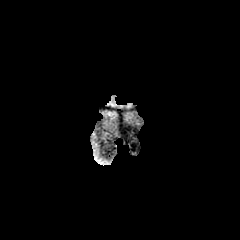
FLAIR MR image.
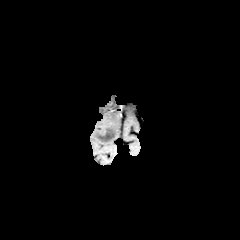
Same slice, T1-weighted MR.
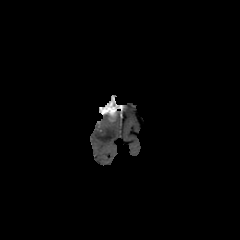
Same slice, post-contrast T1-weighted magnetic resonance.
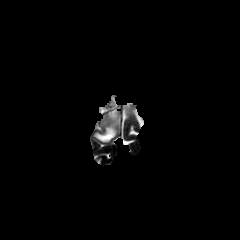
T2-weighted MR.
Head
The enhancing tumor is at 99, 96, 117, 122. The edema is located at 99, 125, 115, 140.